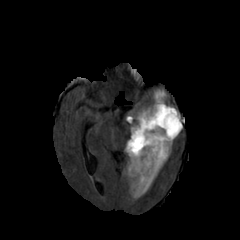
FLAIR magnetic resonance.
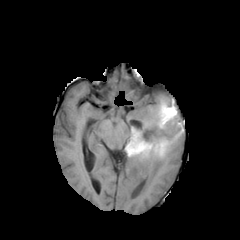
Same slice, T1-weighted MR image.
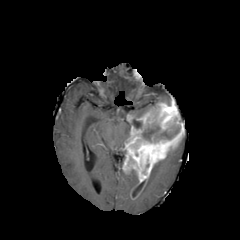
Post-contrast T1-weighted MR image.
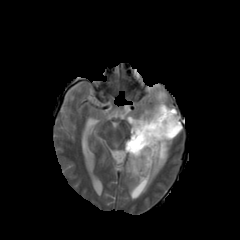
T2-weighted MR image.
Head
* edema: (132,154,167,197), (152,90,166,107), (136,108,151,119)
* non-enhancing tumor core: (132,105,183,142), (136,178,147,193), (123,154,132,169)
* enhancing tumor: (126,126,179,181), (156,104,182,130), (140,112,154,125)